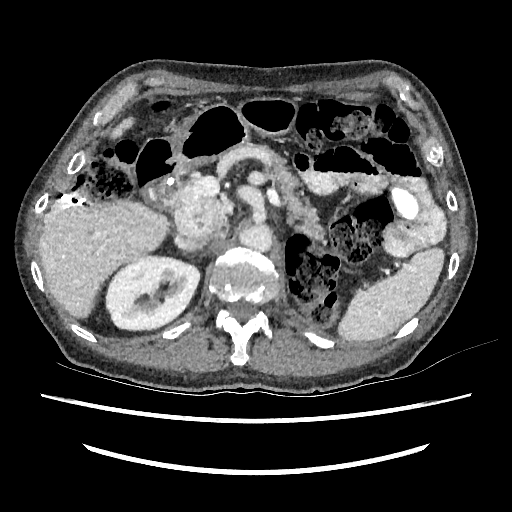 Liver, Computed tomography
liver:
  - (40, 201, 166, 317)
  - (112, 118, 132, 136)
kidney:
  - (106, 257, 199, 329)